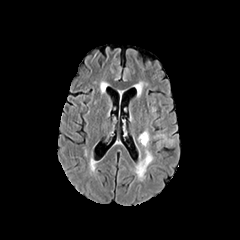
FLAIR MRI.
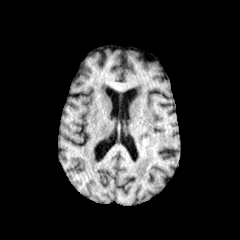
T1-weighted magnetic resonance.
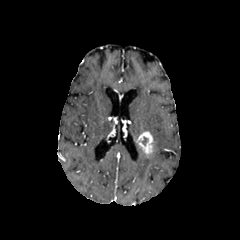
Post-contrast T1-weighted MRI.
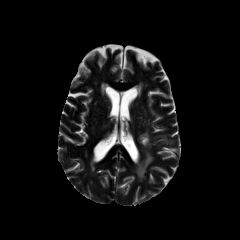
Same slice, T2-weighted MR.
240x240
The enhancing tumor lies within x1=135, y1=130, x2=153, y2=159. 2 edema regions are located at x1=132, y1=158, x2=153, y2=181; x1=153, y1=134, x2=173, y2=146.